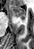 Hippocampus; 34x49 px; MRI slice
Anterior hippocampus: (x1=9, y1=5, x2=25, y2=19).